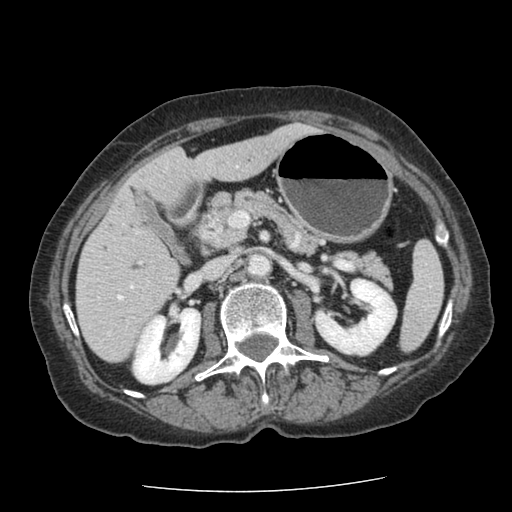
Image size 512x512; CT
The pancreatic tumor lies within rect(206, 224, 225, 242). 2 pancreas regions are located at rect(206, 191, 317, 254); rect(339, 252, 389, 284).